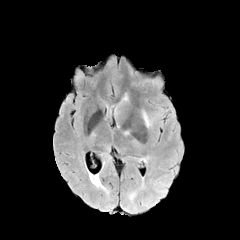
FLAIR MRI.
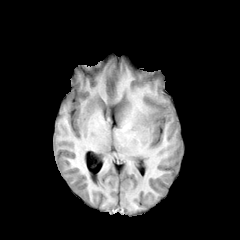
T1-weighted MRI of the same slice.
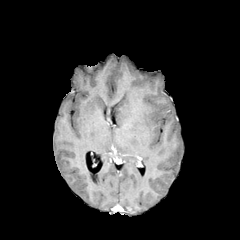
Post-contrast T1-weighted MRI of the same slice.
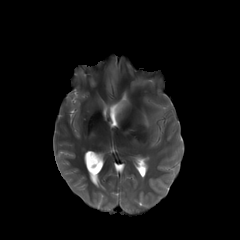
Same slice, T2-weighted MRI.
Brain | 240x240
2 edema regions appear at 117, 96, 127, 112; 142, 112, 150, 127.